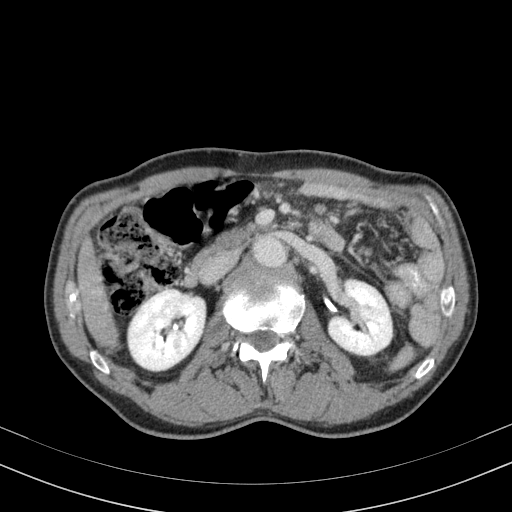 CT slice, Image size 512x512
kidney: bbox=[329, 281, 391, 354]; bbox=[129, 290, 204, 369] | liver: bbox=[77, 237, 119, 352]